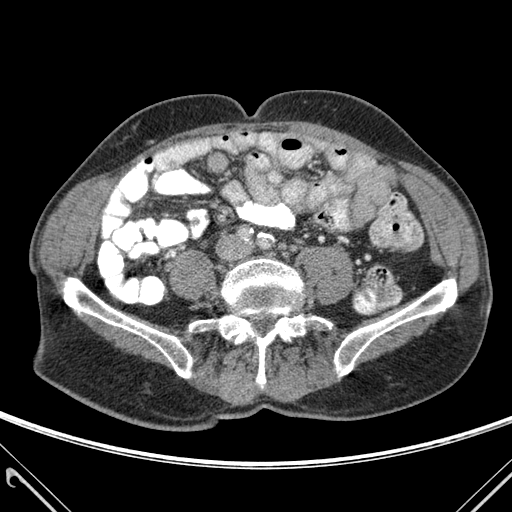
CT
5 bone regions appear at [x1=189, y1=320, x2=215, y2=330], [x1=308, y1=316, x2=331, y2=327], [x1=217, y1=259, x2=305, y2=384], [x1=334, y1=279, x2=456, y2=376], [x1=63, y1=278, x2=192, y2=377].